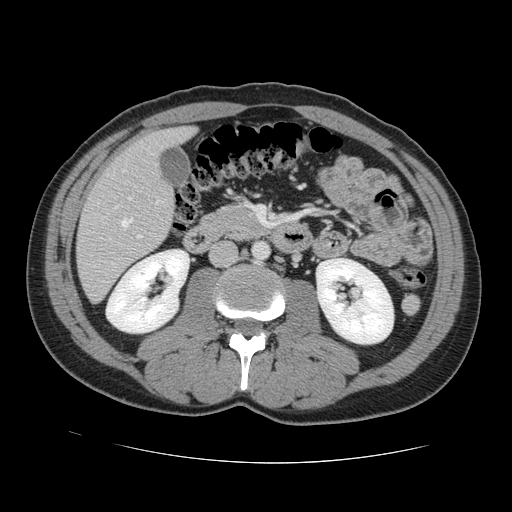
Abdomen, CT slice
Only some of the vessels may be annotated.
Hepatic vessel at <bbox>156, 199, 161, 203</bbox>, <bbox>137, 235, 140, 237</bbox>, <bbox>111, 262, 112, 264</bbox>, <bbox>115, 205, 117, 207</bbox>, <bbox>151, 153, 153, 154</bbox>, <bbox>121, 218, 131, 228</bbox>, <bbox>128, 197, 130, 199</bbox>.